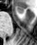

MR image | 37x45 px
Annotated regions:
• anterior hippocampus: 16,6,23,13